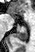 MR image

anterior_hippocampus:
  - (12,15,14,17)
posterior_hippocampus:
  - (10,25,27,42)